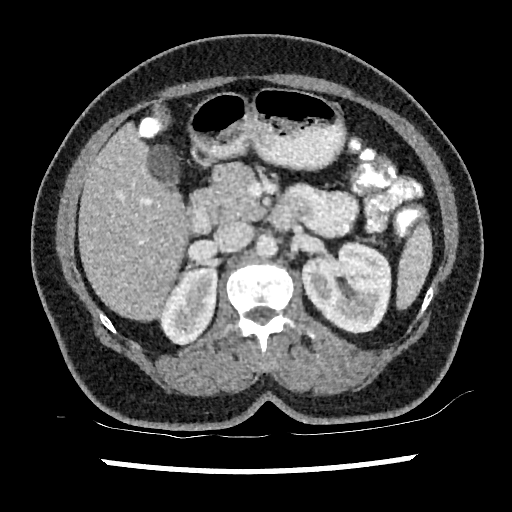
CT; Image size 512x512

Annotated regions:
- kidney: bbox(161, 268, 216, 344); bbox(303, 243, 390, 332)
- hepatic lesion: bbox(149, 146, 179, 182)
- liver: bbox(79, 123, 186, 319)